FLAIR MRI.
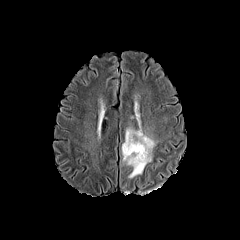
T1-weighted magnetic resonance.
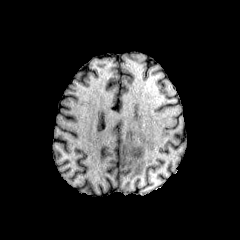
Post-contrast T1-weighted magnetic resonance.
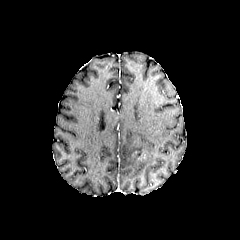
T2-weighted MR.
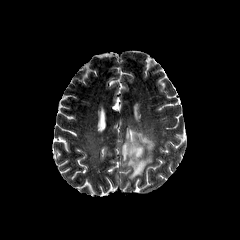
240x240; Head
The edema is at (left=122, top=123, right=157, bottom=178). The non-enhancing tumor core lies within (left=132, top=149, right=142, bottom=157).